Brain; Computed tomography; Slice 647 of 687
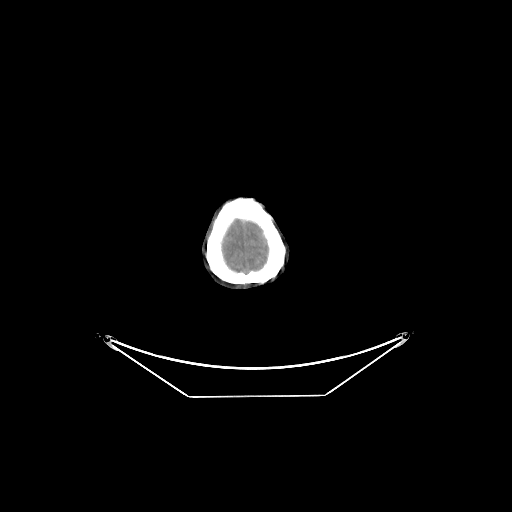 <segmentation>
  <brain>(223, 219, 267, 272)</brain>
</segmentation>